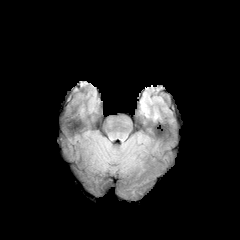
FLAIR MR image.
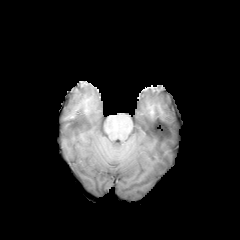
T1-weighted magnetic resonance of the same slice.
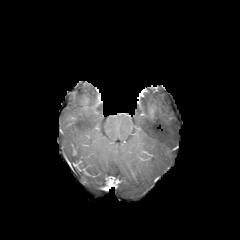
Post-contrast T1-weighted MR.
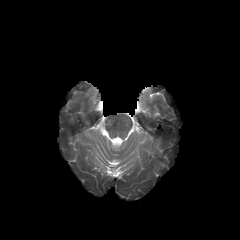
Same slice, T2-weighted magnetic resonance.
Image size 240x240, Brain
The edema is bounded by x1=140 y1=100 x2=153 y2=113.